CT image
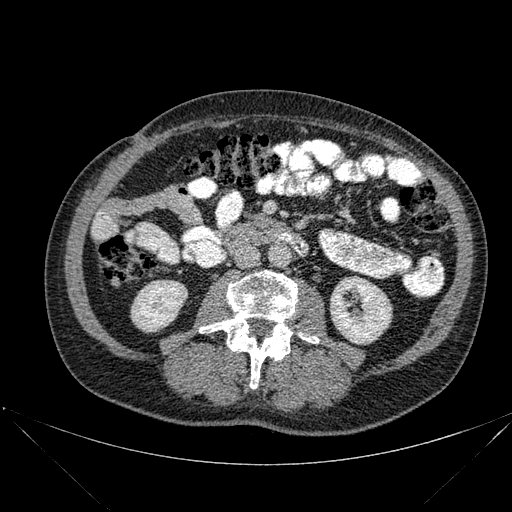

{
  "bone": [
    "[199, 270, 297, 388]",
    "[298, 333, 318, 343]"
  ],
  "kidney": [
    "[330, 277, 391, 343]",
    "[131, 281, 187, 331]"
  ]
}